CT image. 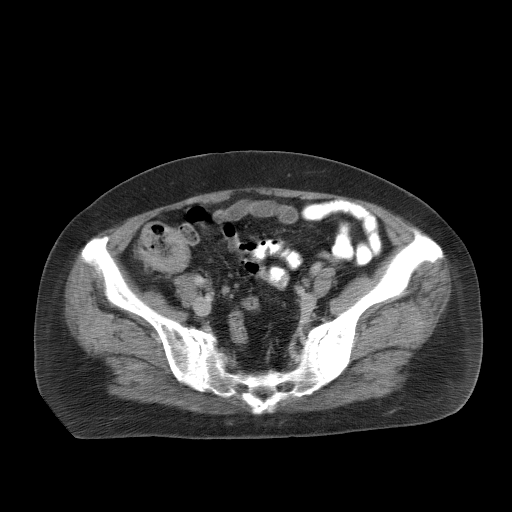 Colon tumor: bounding box bbox(138, 227, 189, 271); bbox(140, 225, 151, 245).